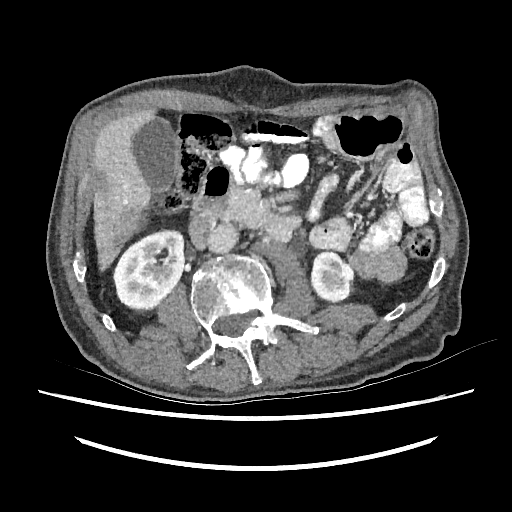 CT image
Liver — {"x1": 93, "y1": 109, "x2": 155, "y2": 269}.
Kidney — {"x1": 114, "y1": 232, "x2": 184, "y2": 308}, {"x1": 312, "y1": 252, "x2": 353, "y2": 301}.
Liver lesion — {"x1": 96, "y1": 172, "x2": 108, "y2": 191}, {"x1": 110, "y1": 204, "x2": 140, "y2": 249}.